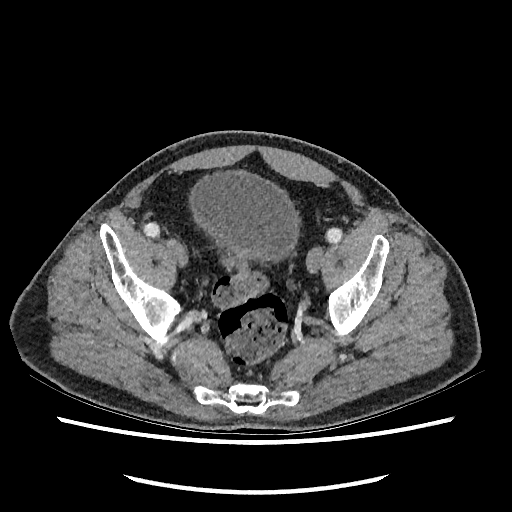
CT image. 512x512 px.
urinary_bladder:
  - <box>189,171,298,263</box>